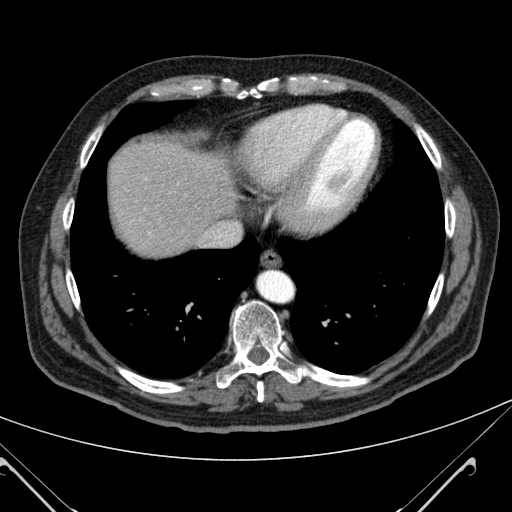

CT
{"liver": ["bbox=[107, 139, 242, 258]"]}